Field of view 427 mm wide, 5.00 mm slice spacing. Slice index 28. Computed tomography.
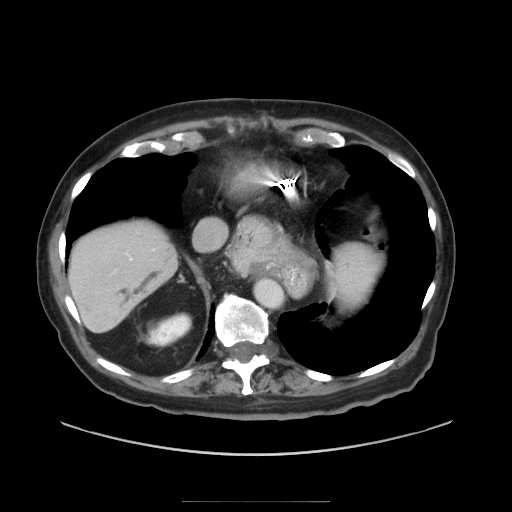 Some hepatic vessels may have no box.
The hepatic vessel appears at (x1=126, y1=252, x2=132, y2=260).